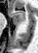
Medial temporal lobe; MRI slice
Segmented structures:
• anterior hippocampus: x1=12 y1=11 x2=24 y2=25